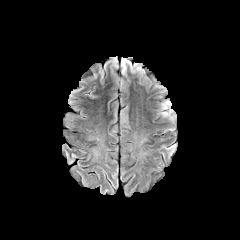
FLAIR MR image.
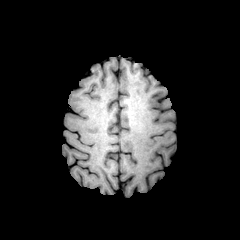
T1-weighted MR image of the same slice.
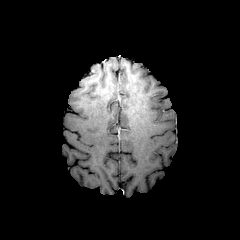
Post-contrast T1-weighted MR image of the same slice.
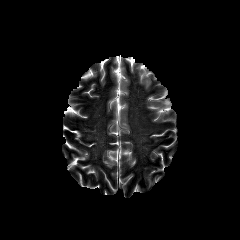
T2-weighted MR.
Head
Edema = <bbox>160, 100, 171, 116</bbox>.